CT image 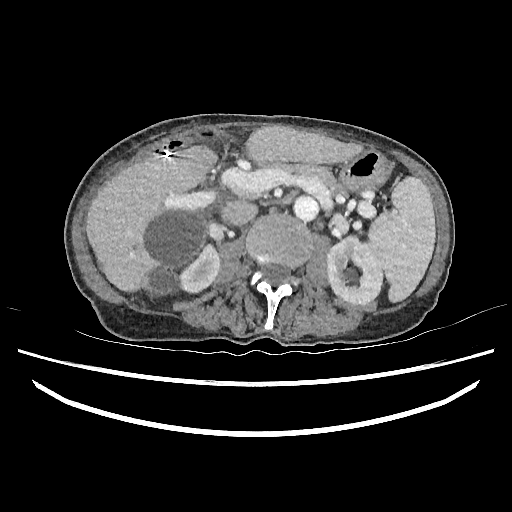

• liver: [87, 146, 216, 292], [246, 127, 358, 164]
• kidney: [209, 224, 221, 238], [181, 244, 219, 292], [327, 236, 381, 304]
• focal liver lesion: [144, 207, 215, 297]